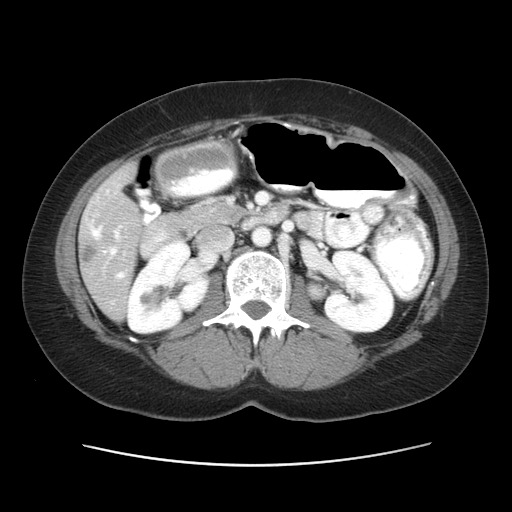

CT
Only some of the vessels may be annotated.
* liver tumor: 83, 245, 96, 264
* hepatic vessel: 103, 247, 115, 254; 89, 222, 101, 237; 117, 273, 124, 277; 114, 226, 120, 239